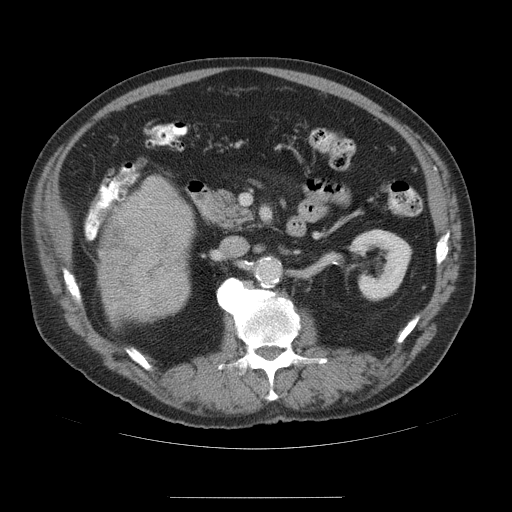
Computed tomography
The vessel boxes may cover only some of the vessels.
Liver tumor: bounding box 100, 187, 193, 316.